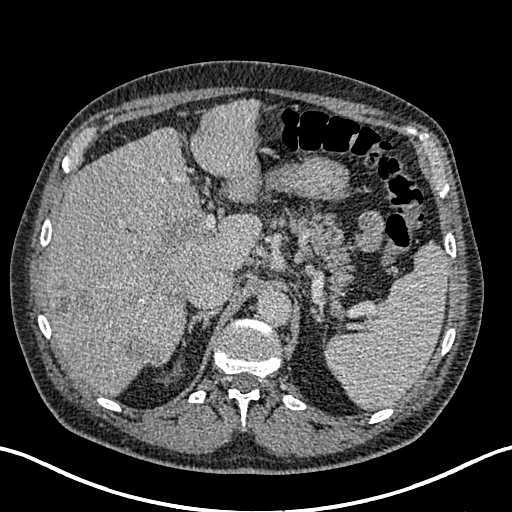

Abdomen. CT slice. focal liver lesion: l=124, t=334, r=162, b=364; l=145, t=219, r=199, b=287; l=55, t=282, r=94, b=314 | liver: l=191, t=100, r=260, b=203; l=45, t=126, r=261, b=395